Image width 330 mm, CT slice, Slice 32/188 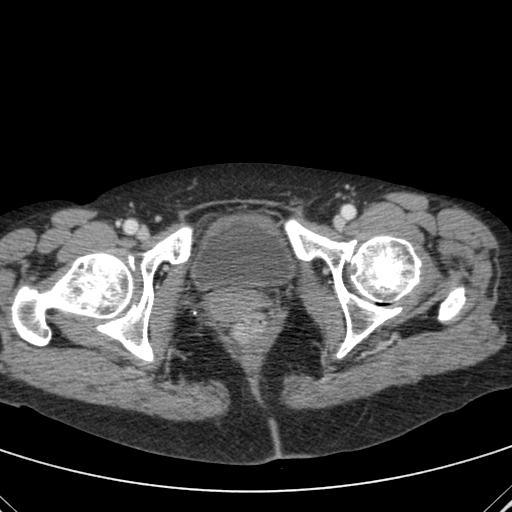
urinary_bladder:
  - region(193, 212, 296, 289)